512x512. CT slice. Field of view 320 mm wide, 0.80 mm slice spacing. Slice 427/519. 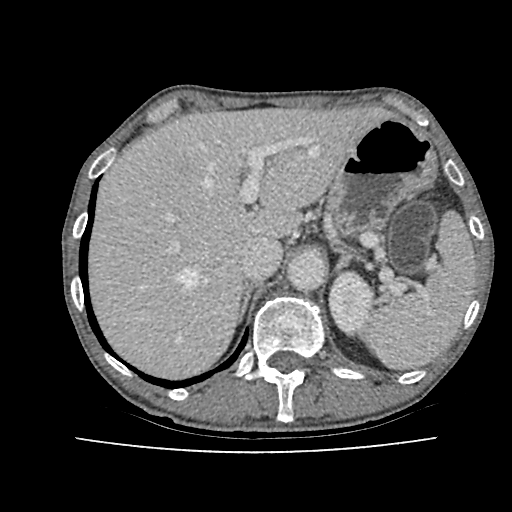

Liver: [89, 109, 382, 377].
Kidney: [330, 275, 371, 331].